MRI. Image size 36x51. 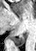 Annotated regions:
* posterior hippocampus: box=[14, 34, 25, 45]